CT image; Slice index 89; 512x512

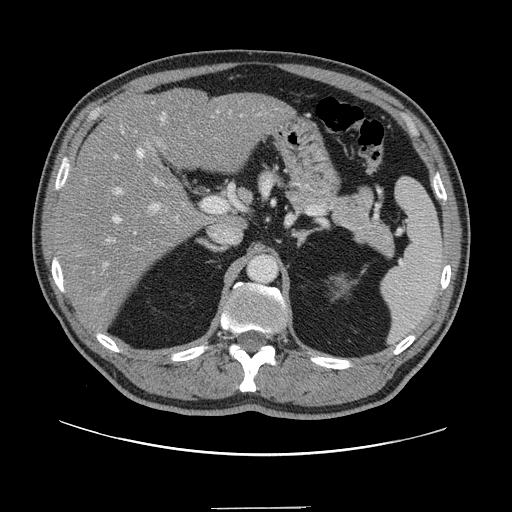

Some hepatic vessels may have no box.
hepatic vessel: region(137, 149, 143, 157); region(114, 216, 120, 222); region(176, 217, 178, 221); region(107, 239, 115, 242); region(115, 156, 117, 158); region(115, 189, 121, 193); region(217, 111, 218, 113); region(160, 113, 165, 121); region(150, 204, 159, 209); region(103, 262, 108, 266); region(154, 179, 162, 184)